FLAIR MRI.
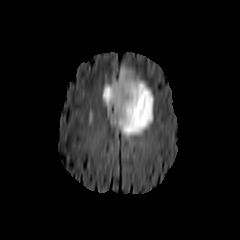
T1-weighted magnetic resonance.
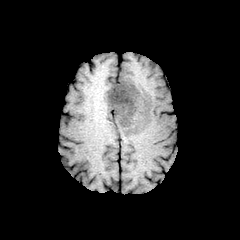
Post-contrast T1-weighted MR image.
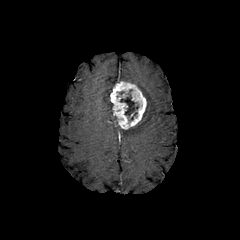
T2-weighted magnetic resonance.
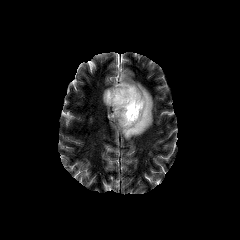
Non-enhancing tumor core — <bbox>120, 96, 139, 120</bbox>.
Enhancing tumor — <bbox>109, 79, 146, 129</bbox>.
Edema — <bbox>102, 84, 112, 109</bbox>, <bbox>118, 68, 154, 139</bbox>.